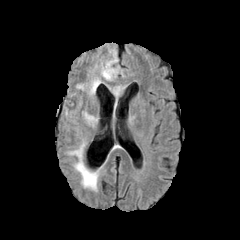
FLAIR MR image.
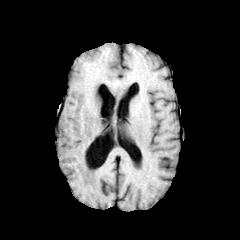
T1-weighted MR.
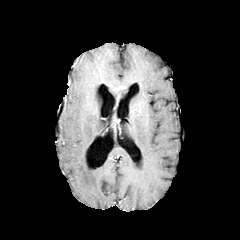
Post-contrast T1-weighted MRI of the same slice.
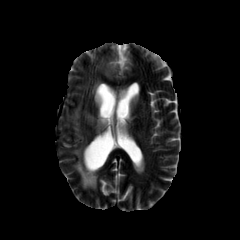
Same slice, T2-weighted MR.
edema: box(85, 112, 97, 124); box(106, 85, 125, 100); box(69, 137, 99, 191); box(88, 79, 101, 95); box(102, 49, 121, 79)